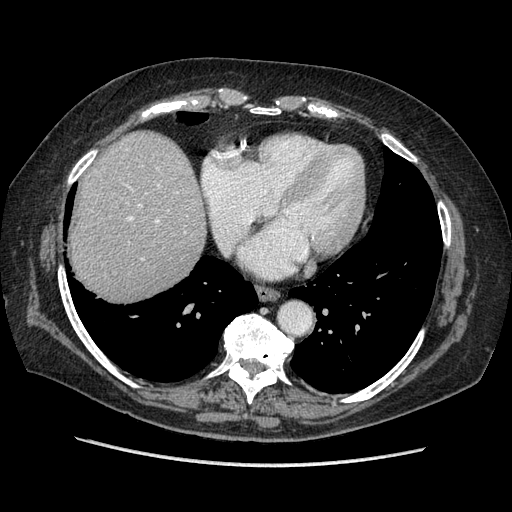
CT slice; Abdomen
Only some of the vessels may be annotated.
Hepatic vessel: (156, 219, 157, 221), (127, 217, 131, 219).